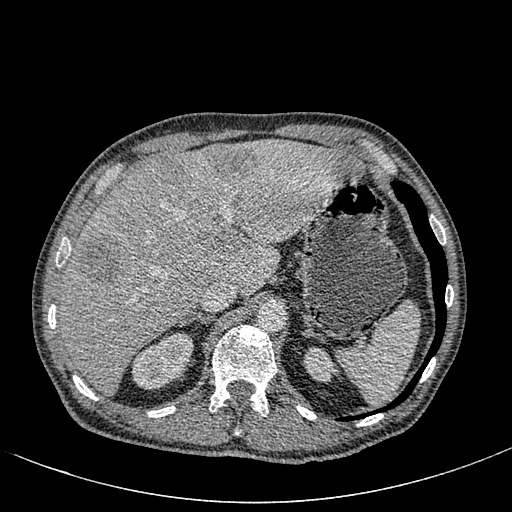

Liver | CT scan slice

The liver is bounded by x1=58 y1=140 x2=362 y2=396. 2 kidney regions appear at x1=304 y1=348 x2=338 y2=381, x1=132 y1=333 x2=193 y2=388. 4 hepatic lesion regions are bounded by x1=81 y1=229 x2=120 y2=282, x1=159 y1=154 x2=182 y2=181, x1=212 y1=233 x2=239 y2=253, x1=207 y1=145 x2=254 y2=179.